FLAIR MRI.
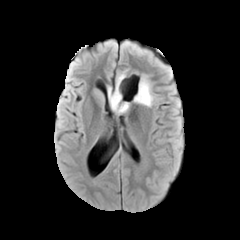
T1-weighted MR.
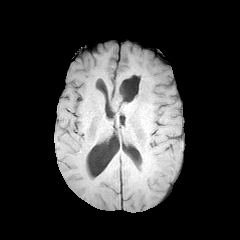
Post-contrast T1-weighted MR image.
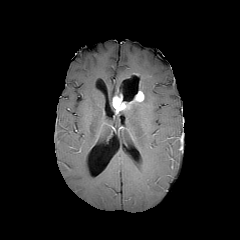
T2-weighted MRI.
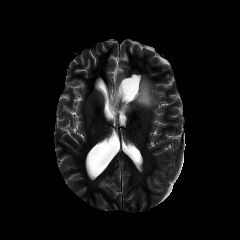
Brain
Non-enhancing tumor core = bbox=[110, 86, 121, 111].
Edema = bbox=[107, 71, 155, 107].
Enhancing tumor = bbox=[112, 94, 129, 113]; bbox=[134, 90, 143, 101].